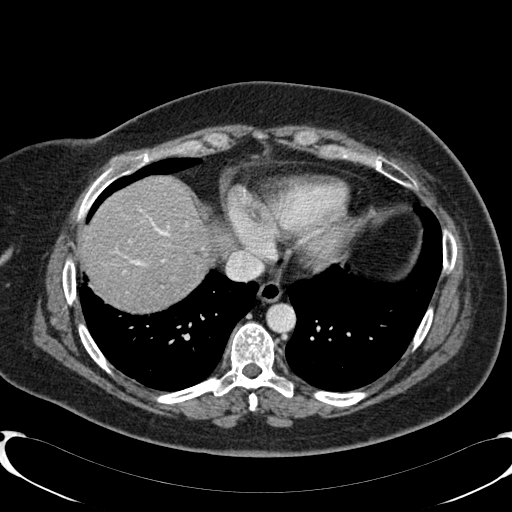

CT scan slice. Image size 512x512. The liver is at l=79, t=176, r=230, b=309.